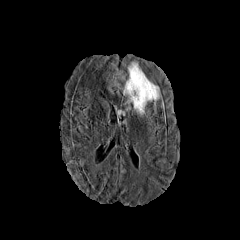
FLAIR MR.
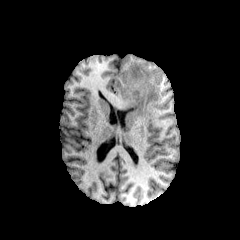
T1-weighted MR image.
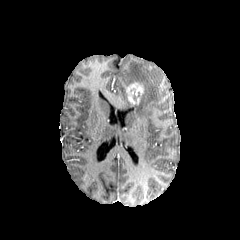
Post-contrast T1-weighted MRI.
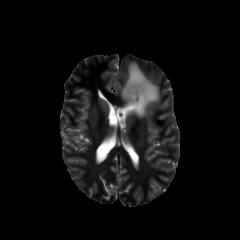
T2-weighted MRI.
240x240 px.
Enhancing tumor — 125:81:144:105.
Edema — 126:63:159:116.